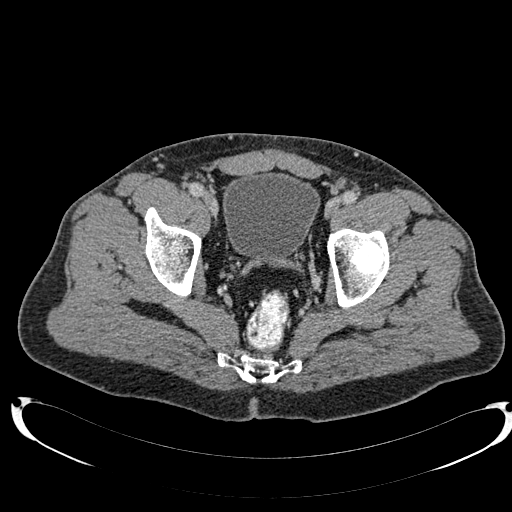
Pelvis, CT slice
urinary_bladder:
  - bbox(223, 171, 320, 266)